CT scan slice; Slice 57/574 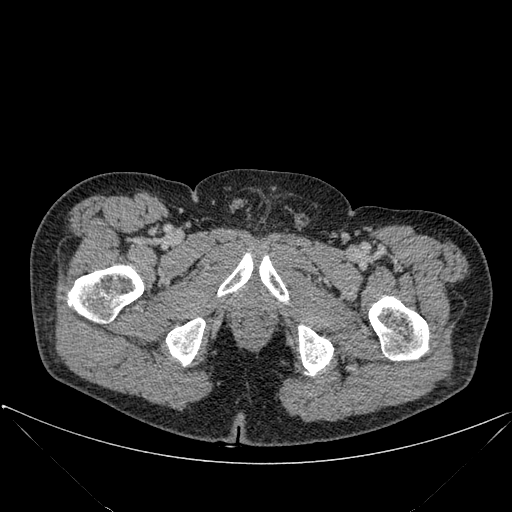 <segmentation>
  <bone>bbox(166, 318, 205, 365); bbox(369, 296, 428, 360); bbox(298, 325, 333, 375); bbox(217, 253, 288, 302); bbox(67, 265, 143, 322)</bone>
</segmentation>